Abdomen, CT slice 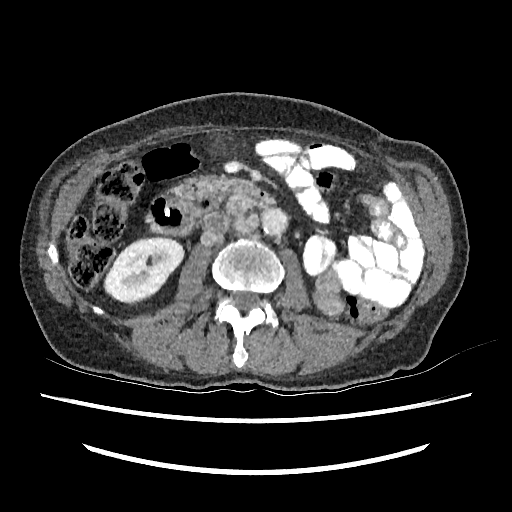
The kidney appears at box(105, 238, 183, 301).